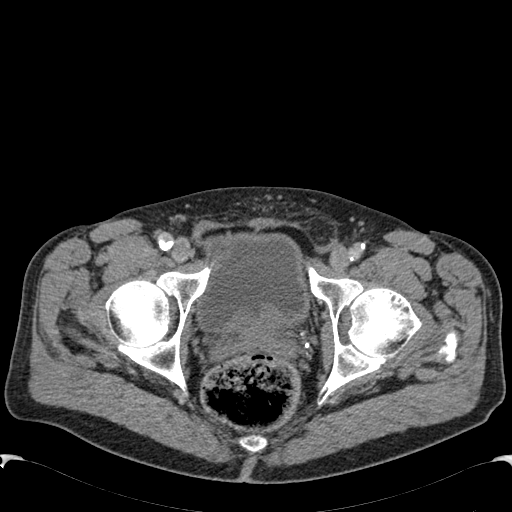 512x512 px. CT scan slice. The urinary bladder is at rect(194, 231, 309, 331).